Slice index 72, Computed tomography
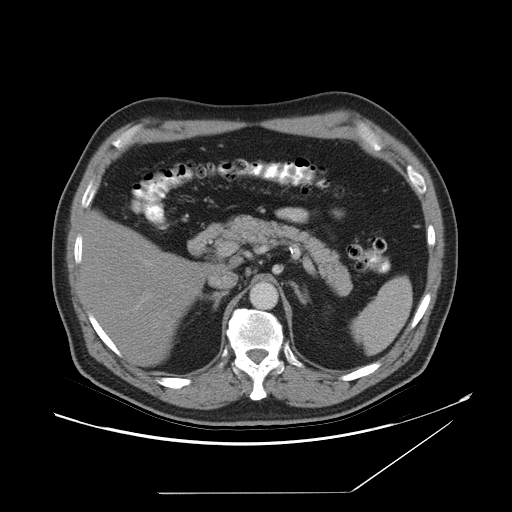

The spleen is at box(352, 279, 411, 352).